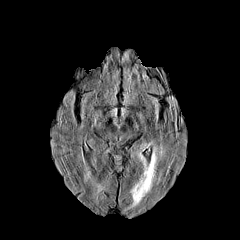
FLAIR magnetic resonance.
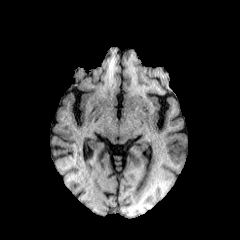
T1-weighted MR.
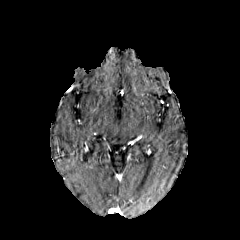
Post-contrast T1-weighted MR.
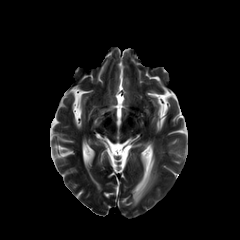
Same slice, T2-weighted MR.
Head
The edema is located at 127, 154, 156, 211.